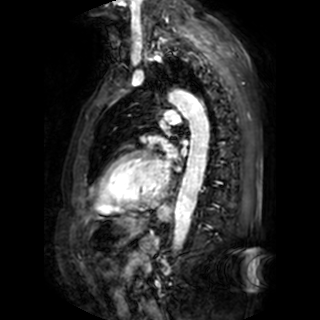
MRI; Heart
Left atrium at <bbox>163, 141, 174, 167</bbox>.